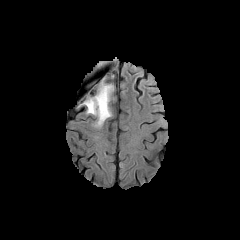
FLAIR MR image.
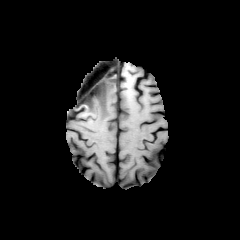
T1-weighted MRI.
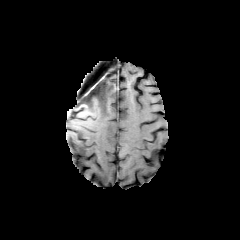
Post-contrast T1-weighted MR of the same slice.
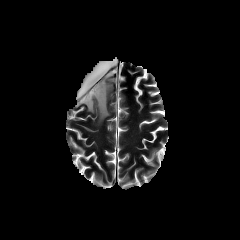
T2-weighted MR image of the same slice.
240x240 px
edema:
  - left=82, top=76, right=113, bottom=126
non-enhancing_tumor_core:
  - left=92, top=99, right=97, bottom=114